Head | Slice 88 of 155
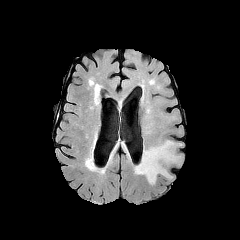
FLAIR magnetic resonance.
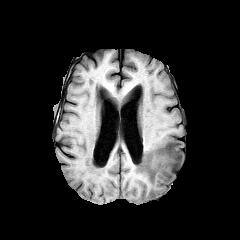
T1-weighted MRI.
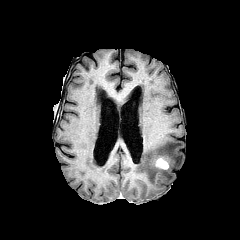
Post-contrast T1-weighted MRI of the same slice.
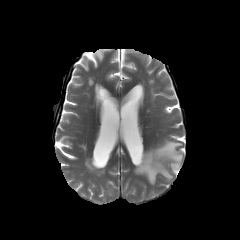
T2-weighted magnetic resonance.
The enhancing tumor is located at [154,156,169,170]. The edema is located at [134,140,181,184].